Field of view 700 mm wide, 2.50 mm slice spacing. 512x512 px. Computed tomography. 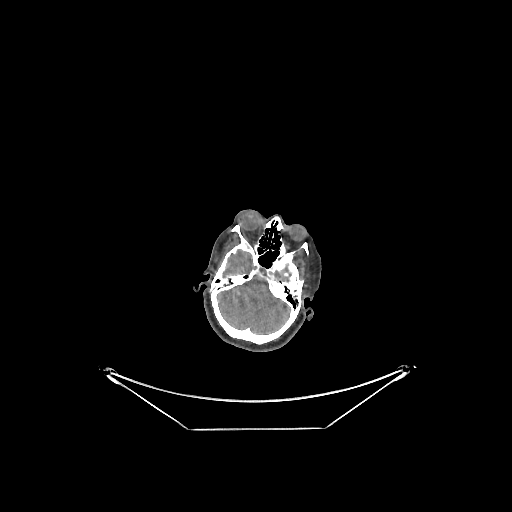 3 brain regions appear at l=274, t=266, r=291, b=281; l=217, t=274, r=290, b=334; l=223, t=249, r=254, b=277.